Slice 70/155, 240x240 px
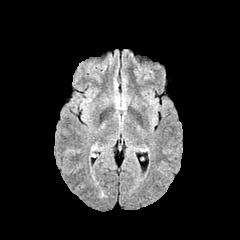
FLAIR MRI.
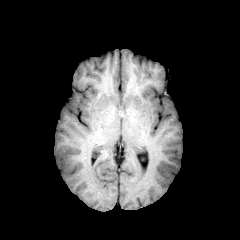
Same slice, T1-weighted MRI.
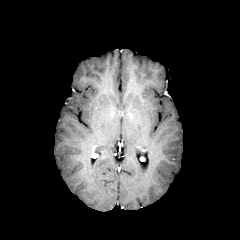
Post-contrast T1-weighted MR image of the same slice.
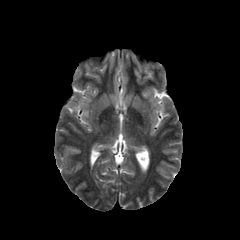
T2-weighted MRI.
The edema is bounded by 114 93 127 109.